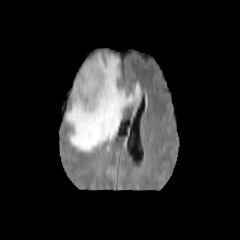
FLAIR magnetic resonance.
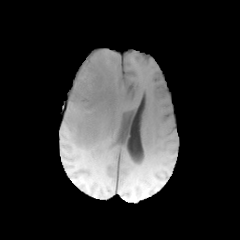
Same slice, T1-weighted magnetic resonance.
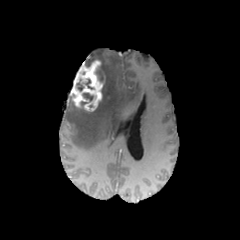
Post-contrast T1-weighted MR image.
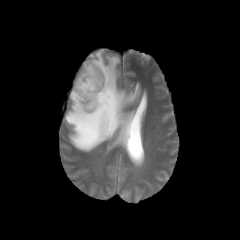
T2-weighted MR image of the same slice.
Brain; 240x240
Segmented structures:
• edema: (left=65, top=50, right=141, bottom=151)
• non-enhancing tumor core: (left=101, top=84, right=106, bottom=100), (left=96, top=62, right=105, bottom=83), (left=82, top=93, right=93, bottom=101)
• enhancing tumor: (left=68, top=59, right=104, bottom=111)